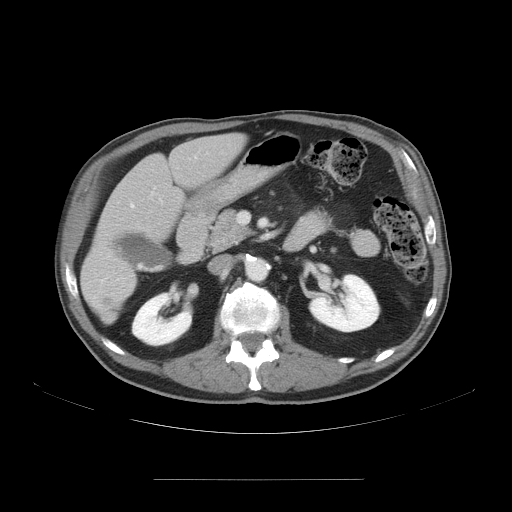

Abdomen. 512x512. CT slice. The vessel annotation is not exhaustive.
<segmentation>
  <hepatic_vessel><bbox>100, 277, 108, 282</bbox>, <bbox>237, 214, 239, 222</bbox>, <bbox>130, 202, 134, 208</bbox></hepatic_vessel>
</segmentation>